Computed tomography. Image width 347 mm. Abdomen. Image size 512x512. Slice index 67.

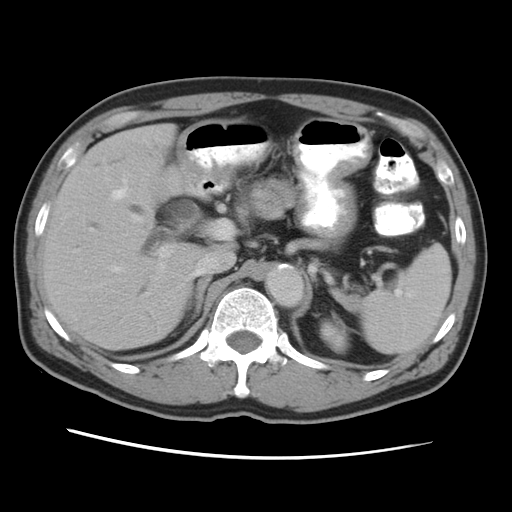

pancreas: x1=251, y1=178, x2=300, y2=216